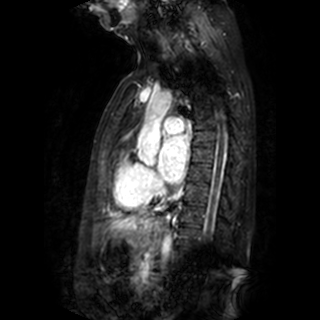

Cardiac, 320x320 px, MR
The left atrium lies within [159,136,186,182].